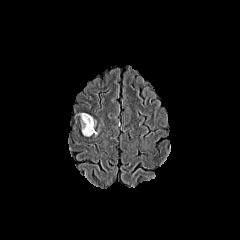
FLAIR MR image.
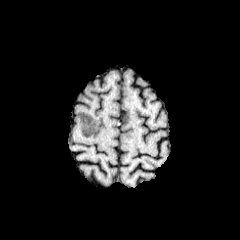
Same slice, T1-weighted MR image.
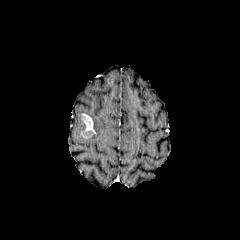
Post-contrast T1-weighted magnetic resonance.
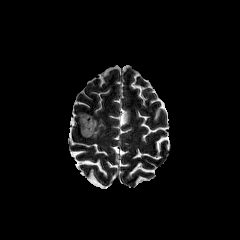
T2-weighted MRI.
Head
Annotated regions:
* non-enhancing tumor core: {"x1": 81, "y1": 124, "x2": 96, "y2": 137}, {"x1": 77, "y1": 113, "x2": 86, "y2": 122}
* enhancing tumor: {"x1": 83, "y1": 114, "x2": 95, "y2": 133}